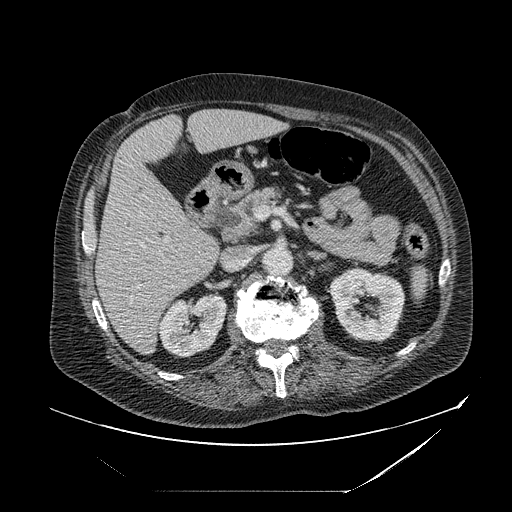 CT. Abdomen.

The pancreas is bounded by left=234, top=186, right=281, bottom=233. The pancreatic tumor is at left=244, top=221, right=256, bottom=232.